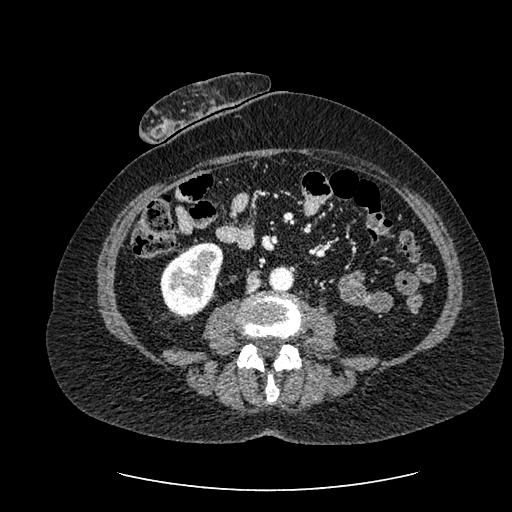

Abdomen | CT scan slice
Annotated regions:
- kidney: bbox=[161, 243, 222, 315]